Slice 119 of 696, Computed tomography
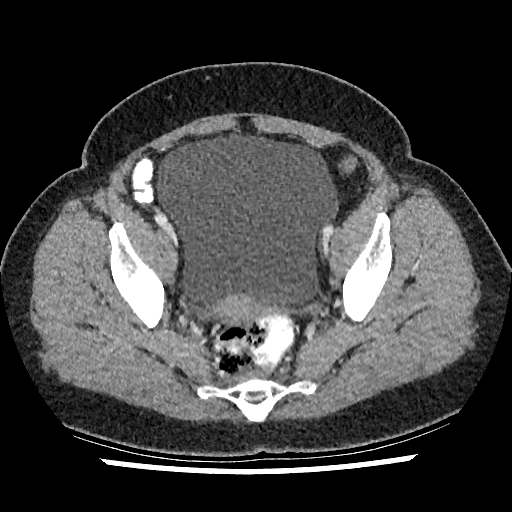

The urinary bladder is at left=156, top=133, right=336, bottom=317.